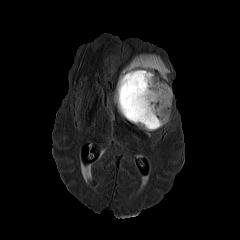
FLAIR MR image.
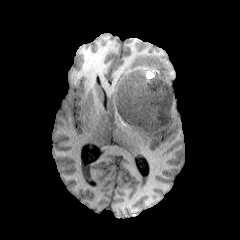
T1-weighted MRI.
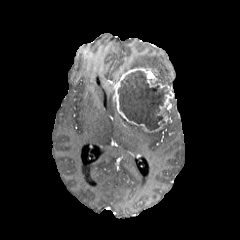
Post-contrast T1-weighted magnetic resonance.
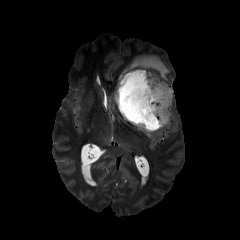
T2-weighted magnetic resonance.
Edema: <box>121,54,170,80</box>, <box>164,108,172,132</box>.
Enhancing tumor: <box>120,67,158,87</box>, <box>157,91,173,115</box>, <box>155,113,168,130</box>, <box>113,81,143,125</box>.
Non-enhancing tumor core: <box>118,70,171,130</box>.